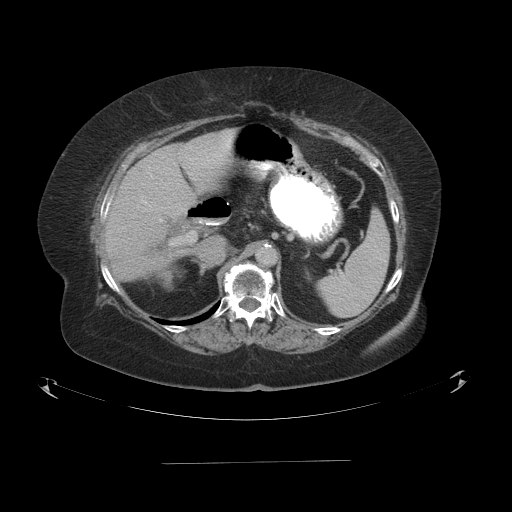 CT; 512x512; Abdomen
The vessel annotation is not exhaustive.
hepatic_vessel:
  - rect(171, 231, 194, 243)